Slice index 61, Field of view 240x240 mm
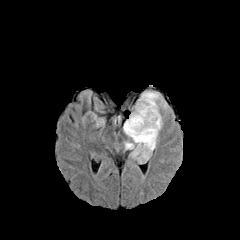
FLAIR MRI.
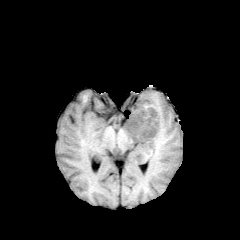
Same slice, T1-weighted MRI.
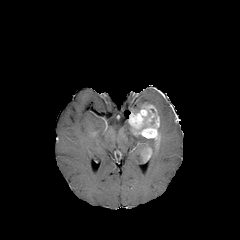
Post-contrast T1-weighted magnetic resonance.
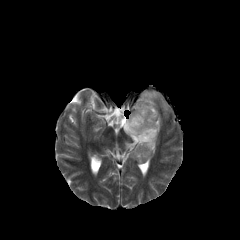
T2-weighted MR image of the same slice.
2 enhancing tumor regions appear at bbox=[142, 147, 151, 162]; bbox=[128, 105, 159, 138]. 2 edema regions are bounded by bbox=[133, 90, 171, 133]; bbox=[123, 120, 159, 163]. 2 non-enhancing tumor core regions are bounded by bbox=[133, 103, 151, 113]; bbox=[135, 144, 149, 159].